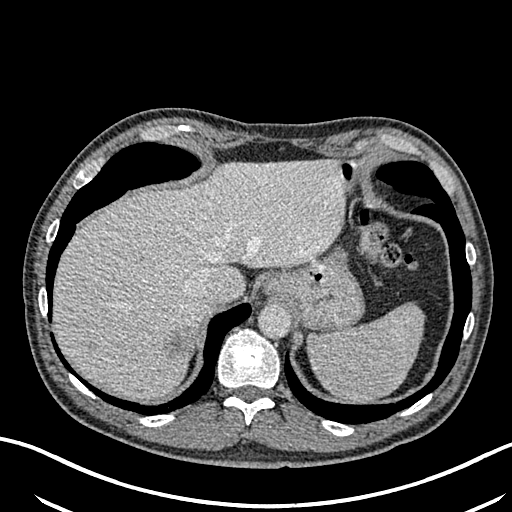

Computed tomography. Abdomen.

• hepatic lesion: <bbox>163, 328, 194, 361</bbox>
• liver: <bbox>54, 160, 340, 397</bbox>